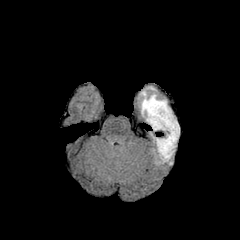
FLAIR magnetic resonance.
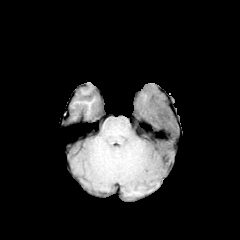
T1-weighted MR image.
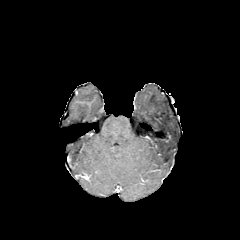
Post-contrast T1-weighted MR image of the same slice.
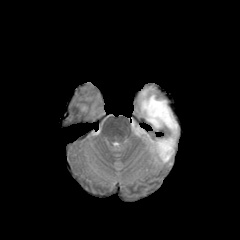
T2-weighted MRI.
240x240
{"non-enhancing_tumor_core": ["154,111,165,122"], "edema": ["139,86,179,164"]}